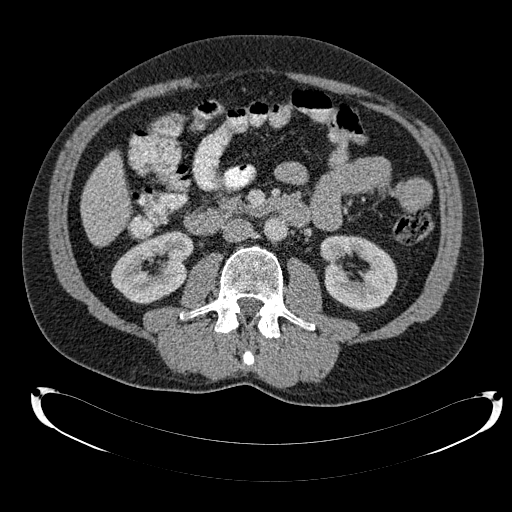 512x512 px, Abdomen, CT

Liver = [x1=82, y1=153, x2=130, y2=245].
Kidney = [x1=321, y1=236, x2=396, y2=310], [x1=112, y1=232, x2=191, y2=302].